CT slice
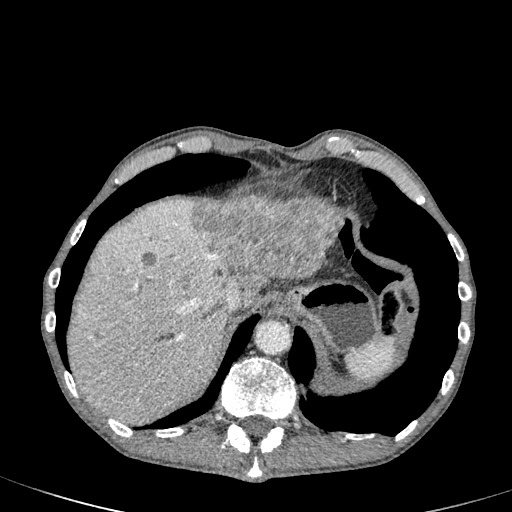

{
  "liver": [
    "(left=269, top=275, right=302, bottom=280)",
    "(left=70, top=200, right=238, bottom=423)"
  ],
  "hepatic_lesion": [
    "(left=192, top=198, right=341, bottom=306)",
    "(left=176, top=275, right=191, bottom=290)",
    "(left=143, top=253, right=154, bottom=265)"
  ]
}